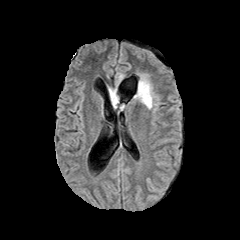
FLAIR MR image.
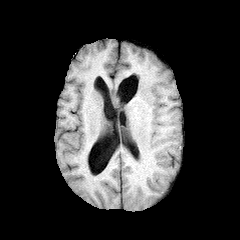
Same slice, T1-weighted MRI.
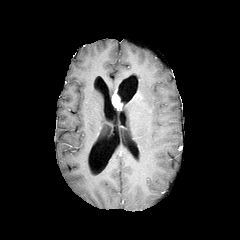
Post-contrast T1-weighted MRI.
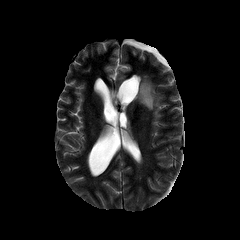
T2-weighted MR.
Brain
Findings:
• edema: <bbox>129, 74, 158, 111</bbox>
• enhancing tumor: <bbox>112, 92, 121, 108</bbox>